MR image | 320x320 px | Slice 58 of 122

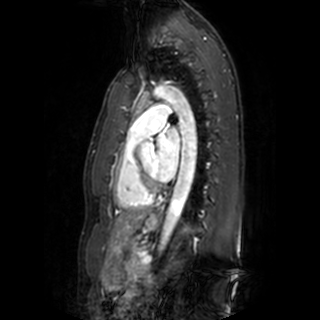 left_atrium:
  - x1=156, y1=129, x2=179, y2=180